Head; 240x240
FLAIR magnetic resonance.
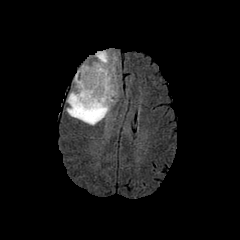
T1-weighted magnetic resonance.
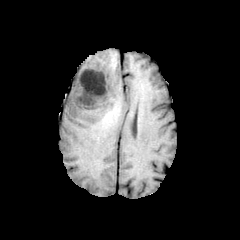
Post-contrast T1-weighted MR.
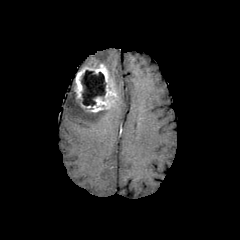
T2-weighted MR.
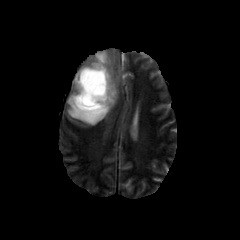
<segmentation>
  <edema>66 89 111 125, 91 50 118 95</edema>
  <enhancing_tumor>73 58 117 112</enhancing_tumor>
  <non-enhancing_tumor_core>82 70 105 106</non-enhancing_tumor_core>
</segmentation>